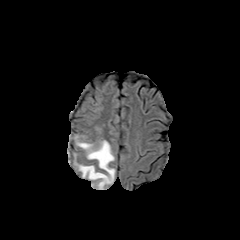
FLAIR MR.
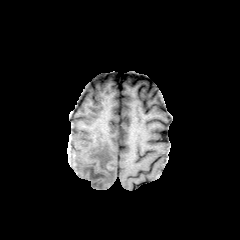
T1-weighted MRI.
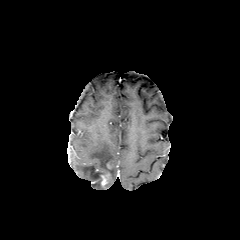
Post-contrast T1-weighted MR.
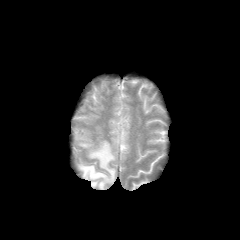
T2-weighted MR of the same slice.
Brain.
<segmentation>
  <enhancing_tumor>left=100, top=174, right=109, bottom=185</enhancing_tumor>
  <edema>left=74, top=134, right=115, bottom=189</edema>
</segmentation>